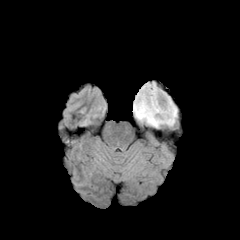
FLAIR MR image.
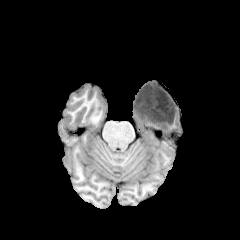
Same slice, T1-weighted magnetic resonance.
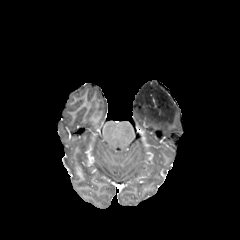
Post-contrast T1-weighted MR image of the same slice.
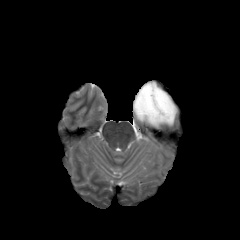
T2-weighted MR image of the same slice.
Head.
Segmented structures:
• edema: 133,104,177,128
• non-enhancing tumor core: 134,82,175,124